FLAIR MR.
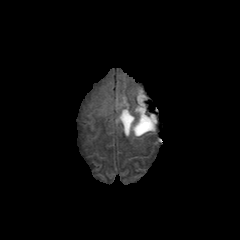
T1-weighted MR image.
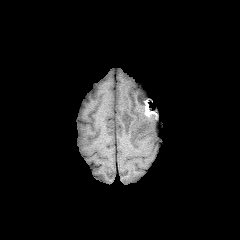
Post-contrast T1-weighted MR.
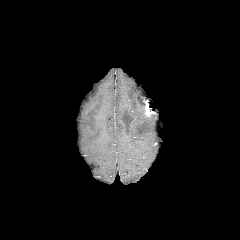
T2-weighted MR image.
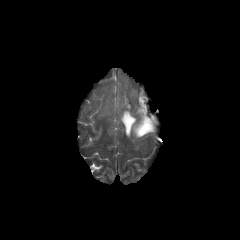
Brain | 240x240 px
Annotated regions:
* edema: <box>114,92,156,138</box>
* non-enhancing tumor core: <box>138,105,151,133</box>